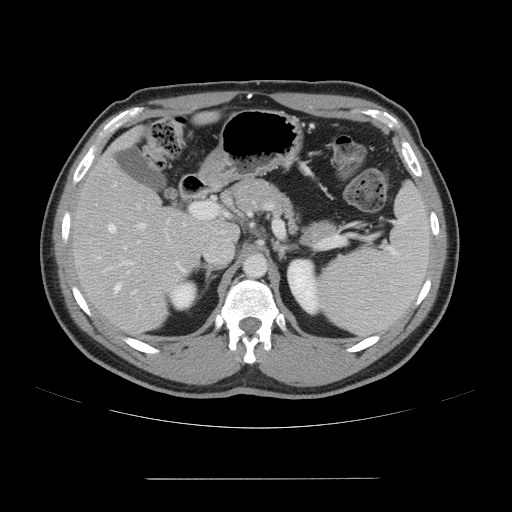 Computed tomography | Abdomen
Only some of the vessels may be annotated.
Hepatic vessel at (left=124, top=247, right=126, bottom=248), (left=103, top=270, right=105, bottom=271), (left=114, top=285, right=120, bottom=293), (left=120, top=260, right=131, bottom=264), (left=183, top=223, right=184, bottom=224), (left=132, top=290, right=136, bottom=293), (left=136, top=223, right=144, bottom=227), (left=108, top=224, right=115, bottom=231), (left=113, top=182, right=115, bottom=186).